FLAIR MR image.
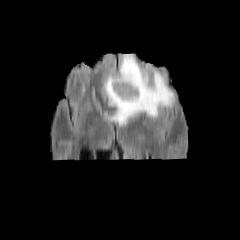
T1-weighted MR image.
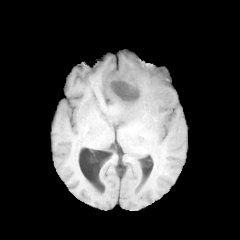
Post-contrast T1-weighted MR.
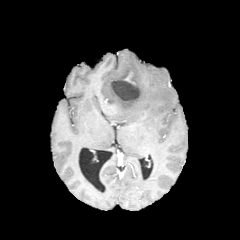
T2-weighted magnetic resonance.
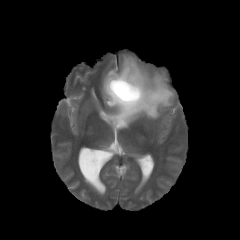
Image size 240x240
edema:
  - bbox(100, 54, 174, 127)
non-enhancing_tumor_core:
  - bbox(103, 70, 146, 110)